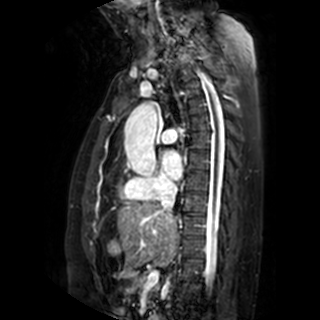

MRI. Cardiac. The left atrium is located at l=162, t=151, r=182, b=179.